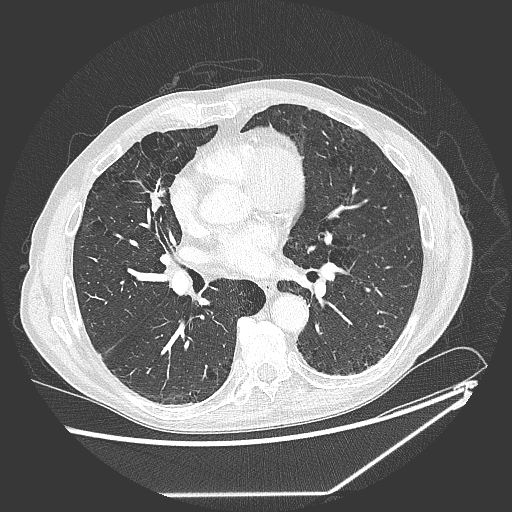
CT slice
Lung tumor — {"x1": 146, "y1": 184, "x2": 169, "y2": 212}.